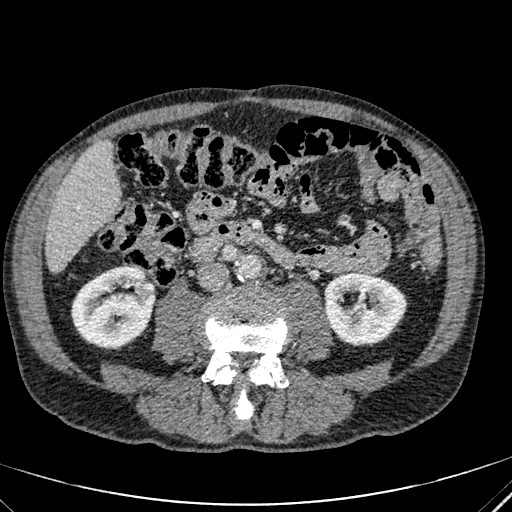

CT
{"kidney": ["[x1=72, y1=267, x2=153, y2=346]", "[x1=325, y1=274, x2=405, y2=343]"], "liver": ["[x1=46, y1=143, x2=119, y2=272]"]}